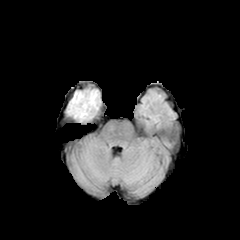
FLAIR MR image.
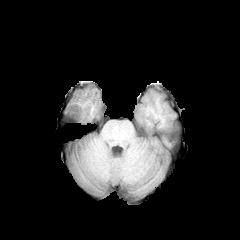
Same slice, T1-weighted MR.
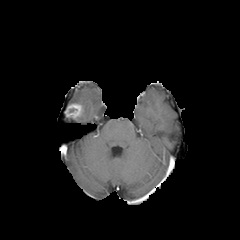
Post-contrast T1-weighted magnetic resonance.
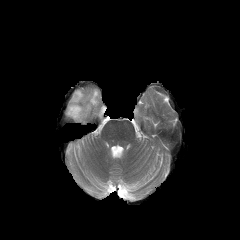
T2-weighted MR.
240x240 px, Head
enhancing tumor: 65,104,82,119 | edema: 69,89,100,122